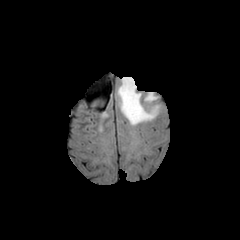
FLAIR MRI.
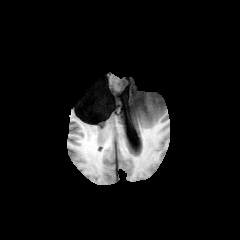
T1-weighted magnetic resonance of the same slice.
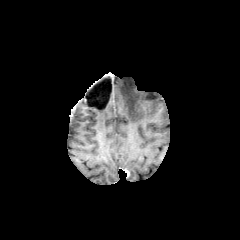
Post-contrast T1-weighted MR image.
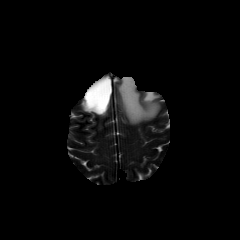
T2-weighted MR image.
240x240
The edema lies within 117,77,159,124.